Brain
FLAIR MR.
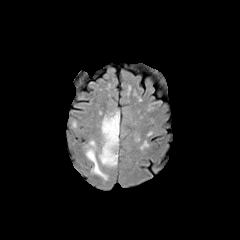
T1-weighted MR image.
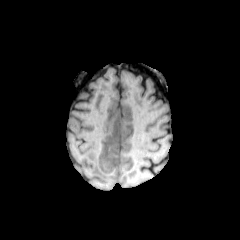
Post-contrast T1-weighted magnetic resonance.
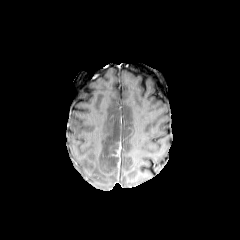
T2-weighted MR.
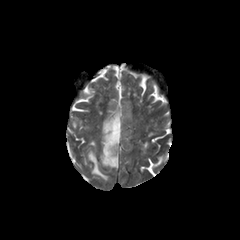
2 edema regions appear at rect(86, 140, 108, 180); rect(98, 109, 120, 167). The non-enhancing tumor core appears at rect(109, 141, 119, 164). The enhancing tumor is located at rect(115, 142, 121, 167).